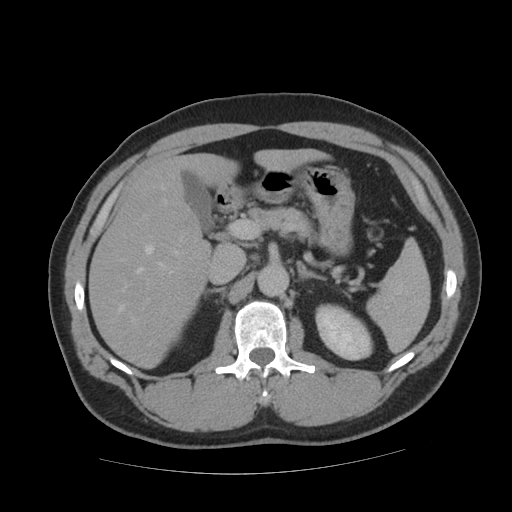
Abdomen | Computed tomography | Image size 512x512

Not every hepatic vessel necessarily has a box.
6 hepatic vessel regions are located at x1=123 y1=282 x2=128 y2=290, x1=158 y1=263 x2=165 y2=268, x1=145 y1=244 x2=153 y2=253, x1=174 y1=251 x2=179 y2=254, x1=119 y1=305 x2=123 y2=310, x1=135 y1=267 x2=145 y2=273.